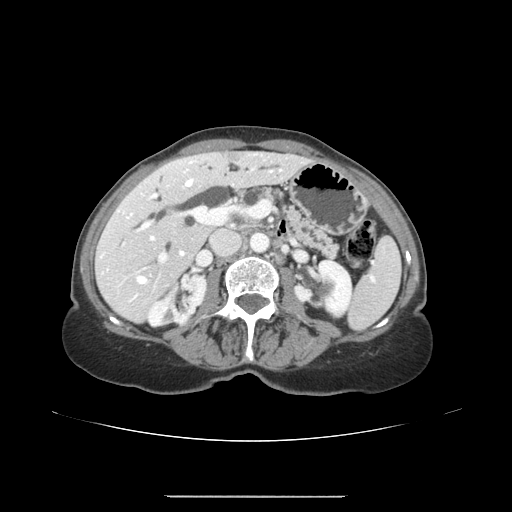

Computed tomography. <segmentation>
  <pancreas>(x1=282, y1=205, x2=337, y2=258), (x1=239, y1=187, x2=283, y2=219)</pancreas>
</segmentation>